FLAIR MR.
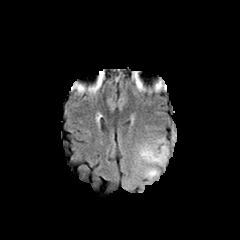
T1-weighted MR image.
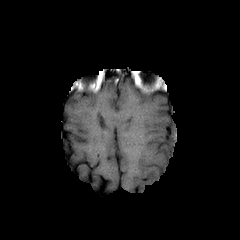
Post-contrast T1-weighted MR image.
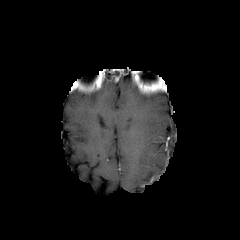
T2-weighted MRI.
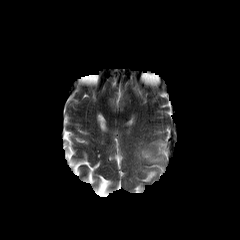
Head
• edema: 138:137:169:183